Slice index 195, Field of view 500x500 mm, Computed tomography 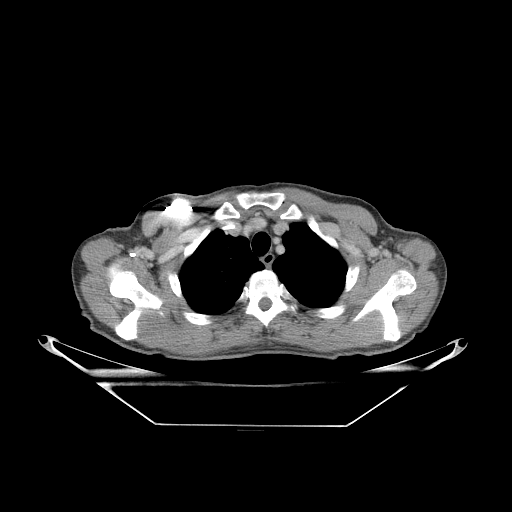 11 bone regions appear at 184,202,239,255; 109,265,162,339; 237,193,284,209; 354,270,415,340; 163,198,191,225; 280,204,322,237; 319,306,343,317; 346,267,359,290; 184,313,209,323; 168,273,180,296; 241,270,286,328. 2 lung regions are located at 272,222,346,307; 179,229,262,314.